FLAIR magnetic resonance.
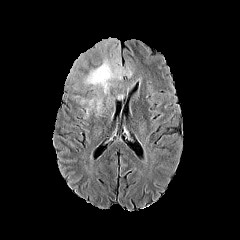
T1-weighted MRI.
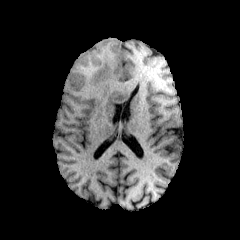
Post-contrast T1-weighted MR image.
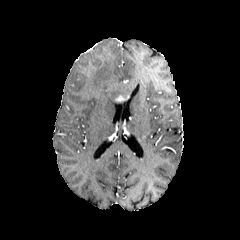
T2-weighted MRI.
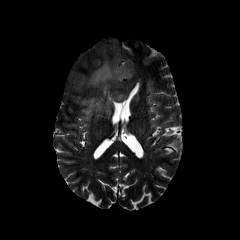
Brain
* edema: (80, 52, 132, 116)
* enhancing tumor: (115, 95, 130, 101)